FLAIR magnetic resonance.
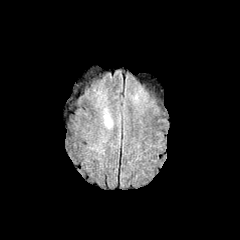
T1-weighted MRI.
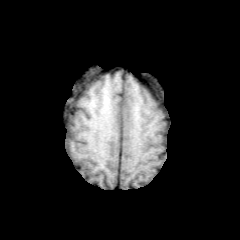
Post-contrast T1-weighted magnetic resonance.
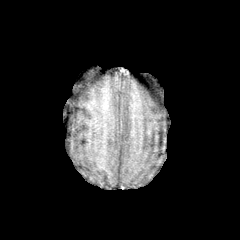
T2-weighted MR.
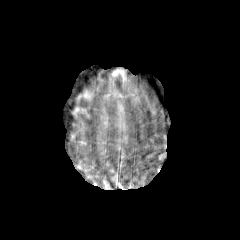
edema: box(105, 116, 110, 127)